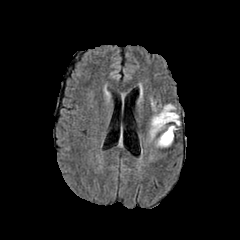
FLAIR MR.
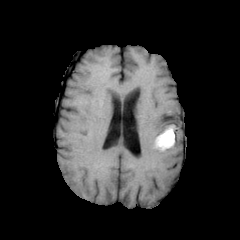
T1-weighted MR image of the same slice.
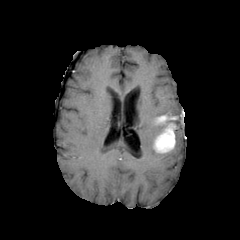
Post-contrast T1-weighted MR.
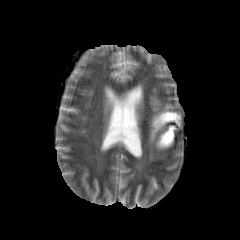
T2-weighted MR.
240x240 px | Brain
2 non-enhancing tumor core regions are located at 159,120,173,135; 154,134,174,152. 2 enhancing tumor regions are bounded by 156,124,175,148; 154,114,178,125. 3 edema regions are located at 170,119,181,131; 137,87,143,107; 147,98,180,149.